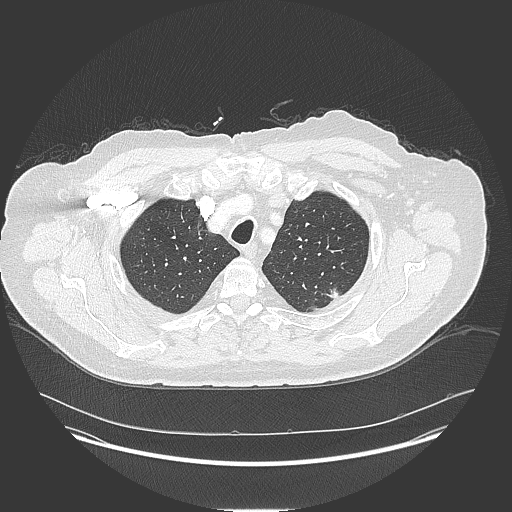 Computed tomography
Lung tumor at (left=325, top=287, right=338, bottom=298).